FLAIR MR.
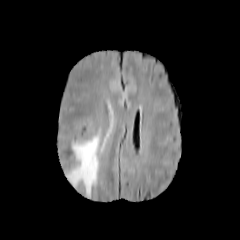
T1-weighted MR image.
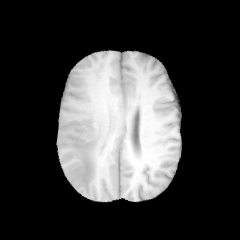
Post-contrast T1-weighted MR.
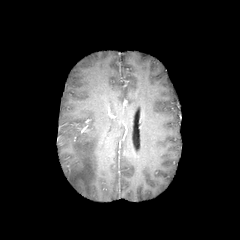
T2-weighted MR.
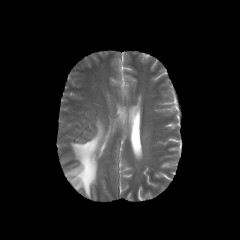
Head
The edema appears at bbox(66, 121, 104, 197).